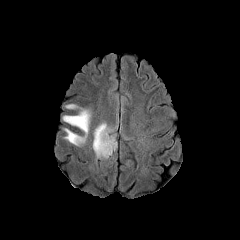
FLAIR magnetic resonance.
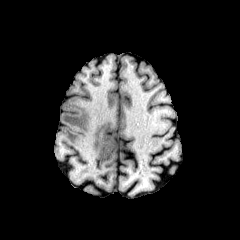
Same slice, T1-weighted MR.
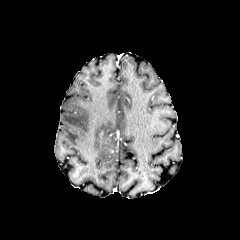
Post-contrast T1-weighted magnetic resonance of the same slice.
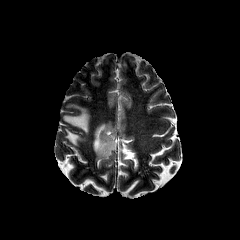
T2-weighted MRI of the same slice.
240x240
Edema at box=[63, 107, 90, 145]; box=[93, 123, 115, 158].